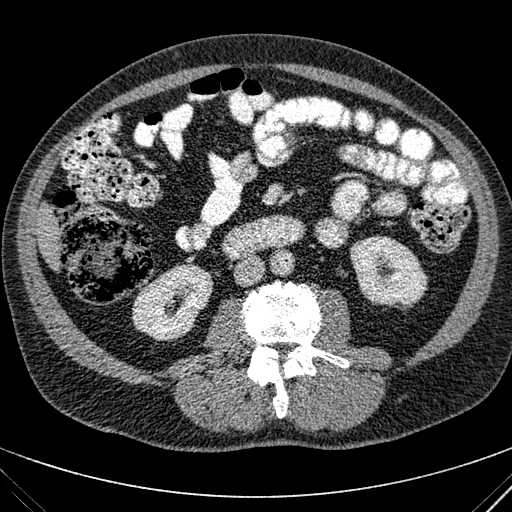

CT | 512x512 px | Liver

The liver is located at l=36, t=203, r=60, b=268. 2 kidney regions are bounded by l=351, t=236, r=426, b=304; l=132, t=264, r=212, b=340.